Brain; Field of view 240x240 mm
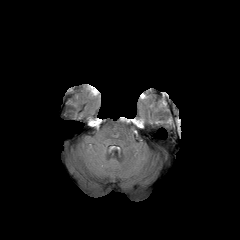
FLAIR MR.
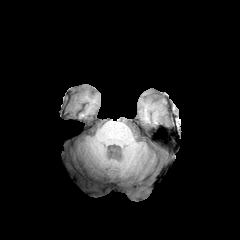
Same slice, T1-weighted MRI.
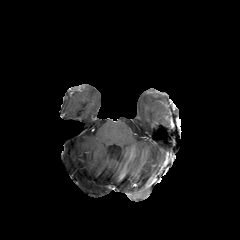
Post-contrast T1-weighted MR image.
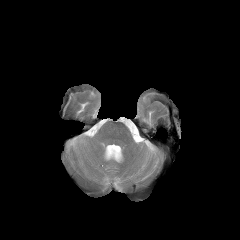
T2-weighted MR.
Segmented structures:
• non-enhancing tumor core: rect(109, 146, 118, 155)
• edema: rect(102, 145, 118, 160)